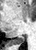 MRI slice, 36x50, Medial temporal lobe

The posterior hippocampus lies within region(8, 36, 24, 44).